FLAIR MR image.
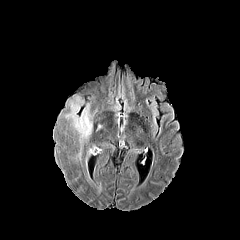
T1-weighted MRI.
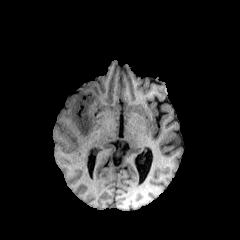
Post-contrast T1-weighted MR.
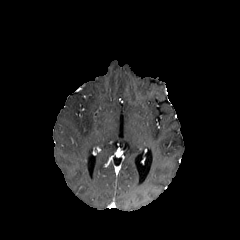
T2-weighted magnetic resonance.
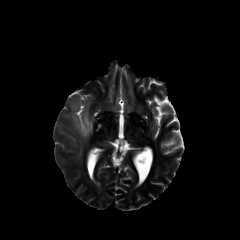
Head
Edema = (left=74, top=104, right=92, bottom=137).